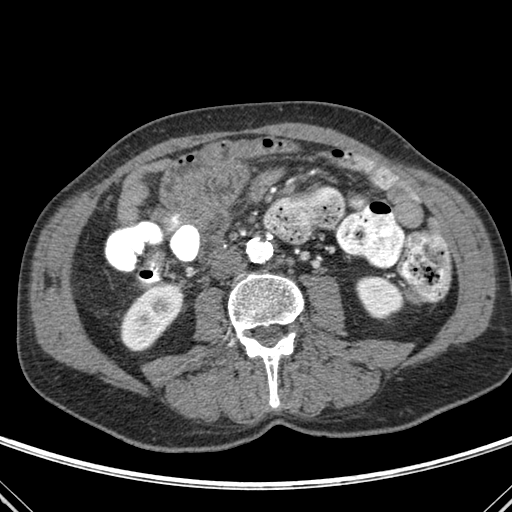 CT scan slice; 512x512
Segmented structures:
• kidney: 122,285,181,349; 357,278,399,317
• bone: 228,274,303,407